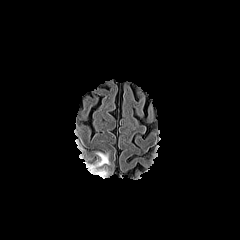
FLAIR magnetic resonance.
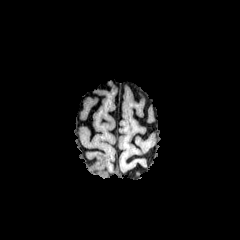
T1-weighted MRI.
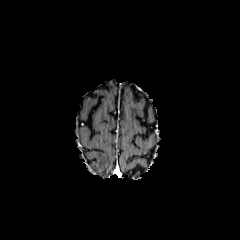
Post-contrast T1-weighted MR image.
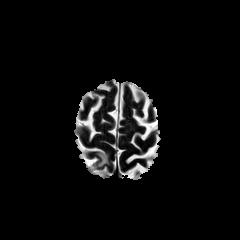
T2-weighted magnetic resonance.
240x240
Edema — 93 153 108 169, 96 171 108 178.